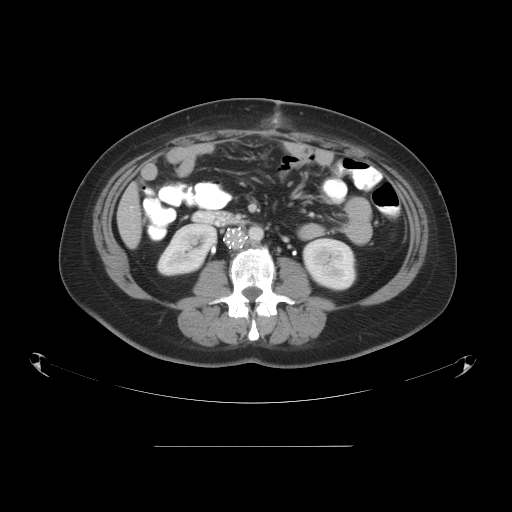 512x512 | Computed tomography
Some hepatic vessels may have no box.
<segmentation>
  <hepatic_vessel>(left=131, top=207, right=132, bottom=208)</hepatic_vessel>
</segmentation>